240x240 px. Slice index 118.
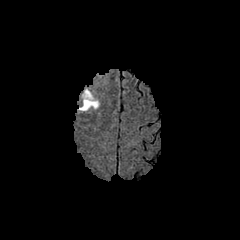
FLAIR MRI.
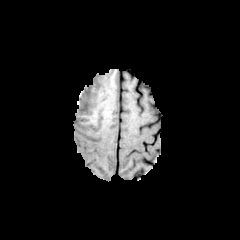
T1-weighted MRI.
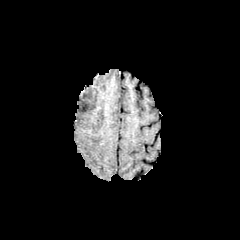
Post-contrast T1-weighted magnetic resonance of the same slice.
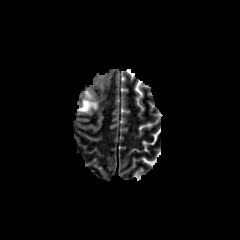
T2-weighted MR of the same slice.
<segmentation>
  <edema>79:89:99:113</edema>
</segmentation>